Slice 125/216, Abdomen, CT scan slice 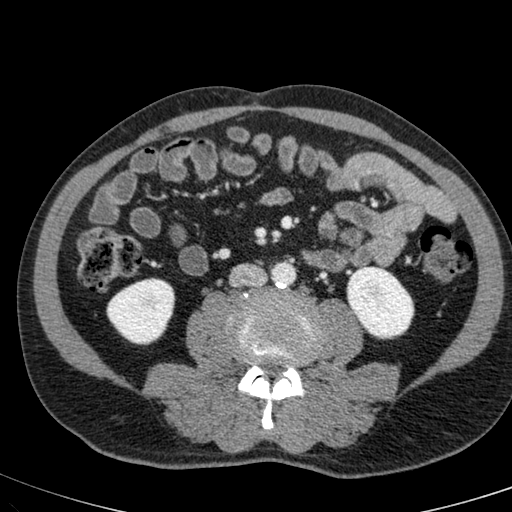
2 kidney regions are located at left=348, top=268, right=412, bottom=336; left=108, top=280, right=173, bottom=342.